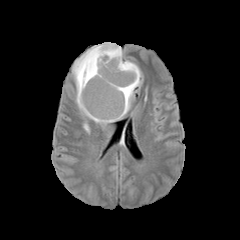
FLAIR MR.
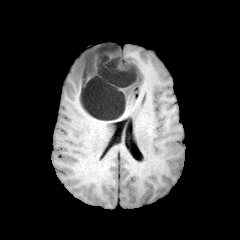
T1-weighted MRI of the same slice.
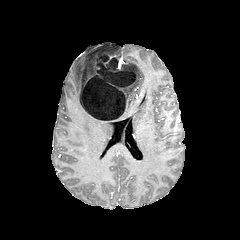
Post-contrast T1-weighted MRI.
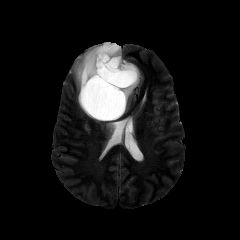
T2-weighted MR of the same slice.
Brain
<segmentation>
  <enhancing_tumor>bbox=[110, 55, 125, 68]</enhancing_tumor>
  <edema>bbox=[72, 45, 114, 125]; bbox=[124, 64, 143, 114]</edema>
  <non-enhancing_tumor_core>bbox=[80, 44, 137, 121]</non-enhancing_tumor_core>
</segmentation>